CT image
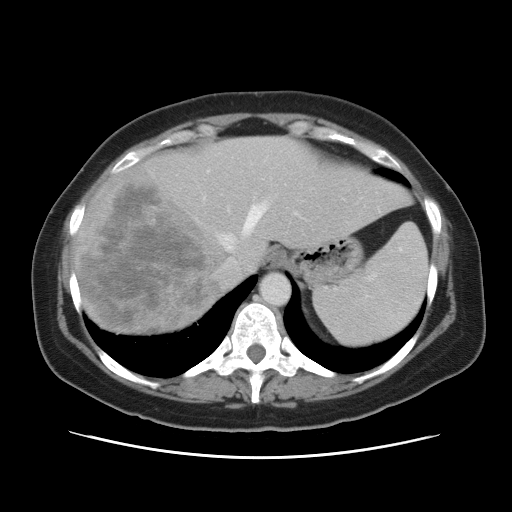 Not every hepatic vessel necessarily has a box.
6 hepatic vessel regions are bounded by bbox(295, 212, 298, 215); bbox(378, 208, 379, 210); bbox(217, 234, 252, 287); bbox(247, 252, 256, 255); bbox(244, 204, 266, 232); bbox(228, 206, 229, 209). The liver tumor is located at bbox(80, 178, 229, 331).